Liver, 512x512, CT image
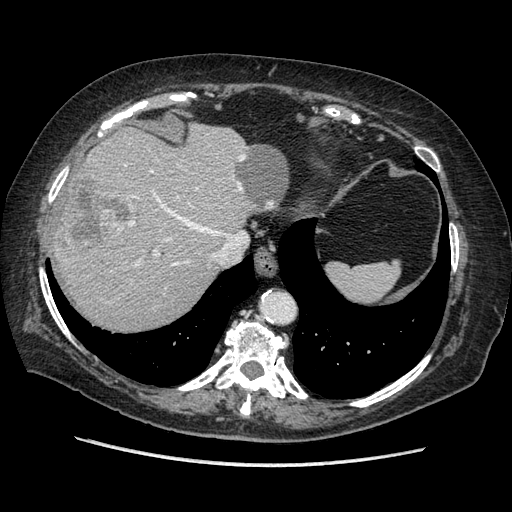
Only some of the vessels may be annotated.
The liver tumor is at box(57, 174, 135, 250). 7 hepatic vessel regions appear at box(137, 260, 140, 262); box(227, 236, 231, 238); box(175, 262, 178, 263); box(154, 251, 157, 254); box(181, 218, 218, 234); box(213, 253, 217, 257); box(159, 203, 174, 214).